MR
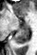
* posterior hippocampus: (14,24,28,44)